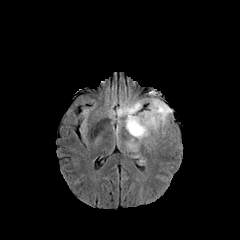
FLAIR MR.
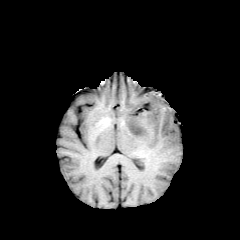
T1-weighted magnetic resonance.
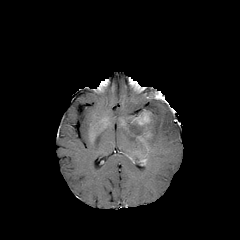
Post-contrast T1-weighted MR image.
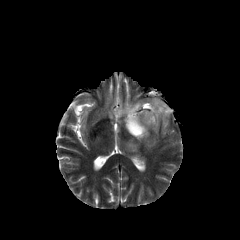
T2-weighted MR.
Brain | 240x240 px
enhancing_tumor:
  - (134, 113, 148, 124)
non-enhancing_tumor_core:
  - (130, 110, 151, 136)
edema:
  - (113, 90, 172, 152)